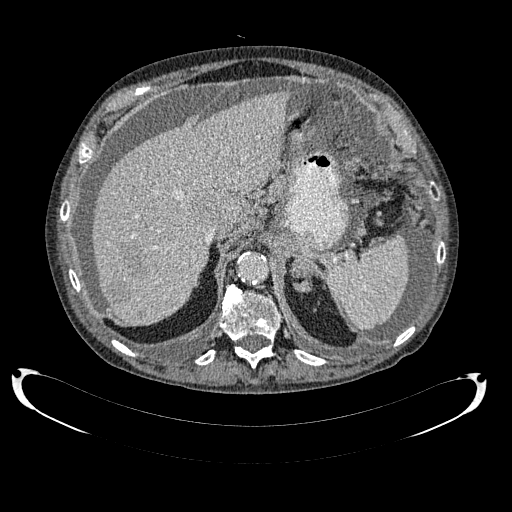

512x512; CT scan slice; Liver
Liver — 92:91:292:325.
Hepatic lesion — 108:279:129:303, 122:244:145:275, 137:309:145:320, 192:199:214:222, 231:156:240:169.